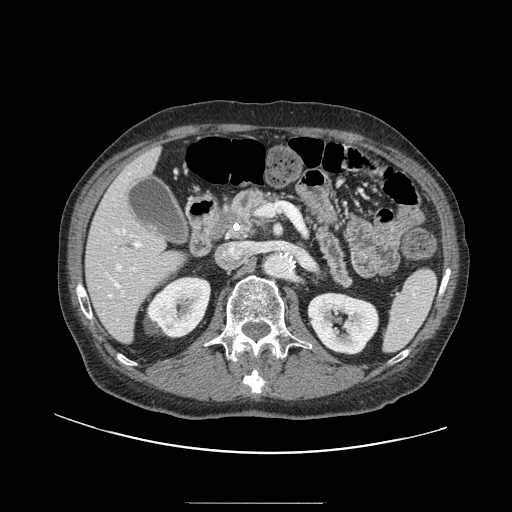 512x512; CT scan slice; Abdomen
{
  "pancreatic_tumor": [
    "region(219, 209, 246, 223)"
  ],
  "pancreas": [
    "region(232, 189, 350, 285)"
  ]
}